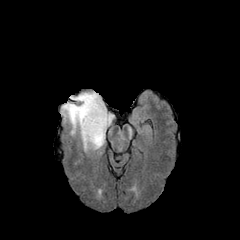
FLAIR magnetic resonance.
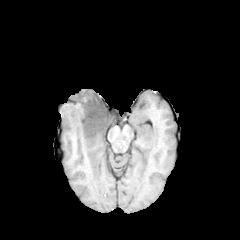
T1-weighted MR image.
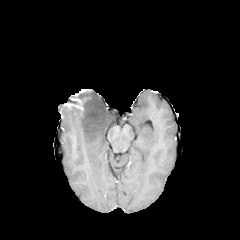
Post-contrast T1-weighted MR of the same slice.
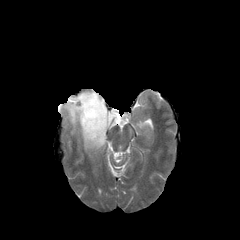
T2-weighted MR image.
Image size 240x240; Brain
- edema: 79,91,105,107; 61,106,113,152
- non-enhancing tumor core: 72,94,105,132
- enhancing tumor: 66,96,83,109